Slice 62 of 155.
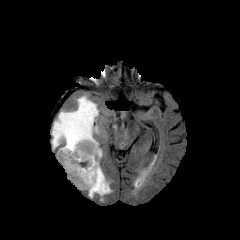
FLAIR magnetic resonance.
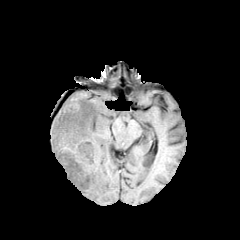
T1-weighted MRI of the same slice.
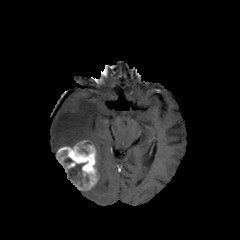
Post-contrast T1-weighted MR of the same slice.
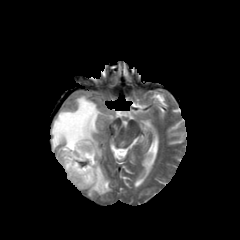
T2-weighted magnetic resonance of the same slice.
Edema — box(51, 95, 112, 200).
Non-enhancing tumor core — box(69, 162, 86, 180).
Enhancing tumor — box(56, 140, 99, 190).